MRI, Slice index 44, Cardiac, Image size 320x320
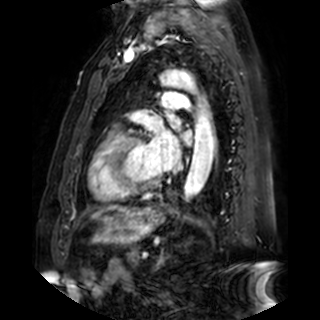
Segmented structures:
- left atrium: bbox(170, 117, 180, 128); bbox(145, 124, 181, 172); bbox(179, 131, 192, 144)